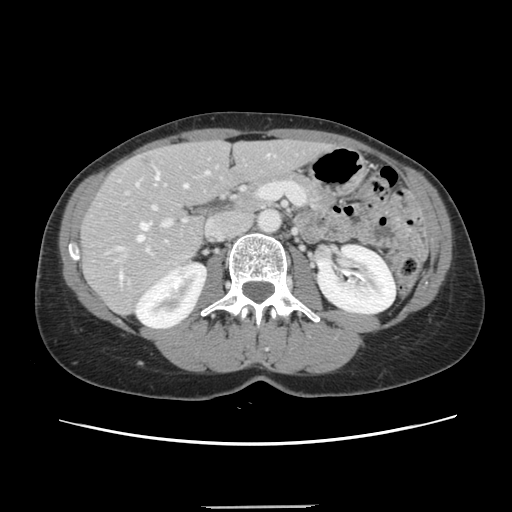
512x512 | CT scan slice

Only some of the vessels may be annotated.
hepatic_vessel:
  - 140,222,150,229
  - 137,235,143,241
  - 184,184,187,186
  - 146,247,149,252
  - 136,183,138,185
  - 116,247,122,249
  - 162,219,171,226
  - 267,154,269,155
  - 153,206,155,208
  - 205,171,208,172
  - 183,219,185,221
  - 119,272,122,284
  - 155,170,159,179